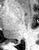 MR, 39x50 px, Medial temporal lobe
posterior_hippocampus:
  - <bbox>13, 42, 18, 44</bbox>